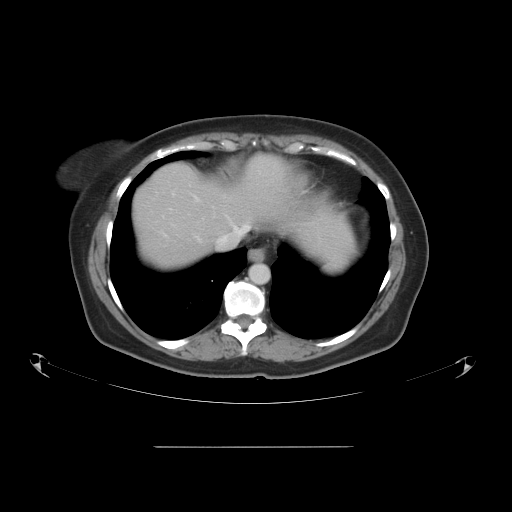
CT
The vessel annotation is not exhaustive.
3 hepatic vessel regions are located at [196,236,198,238], [194,195,199,200], [217,223,249,246].